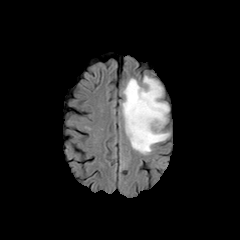
FLAIR magnetic resonance.
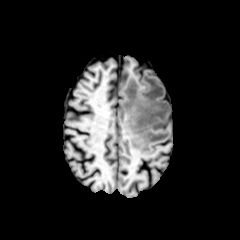
Same slice, T1-weighted MR image.
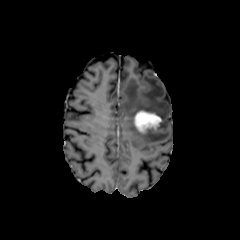
Post-contrast T1-weighted MR of the same slice.
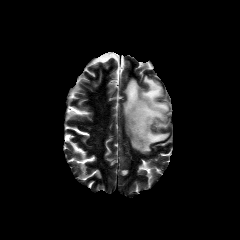
T2-weighted MRI of the same slice.
240x240 px; Brain
The edema is at x1=122 y1=75 x2=169 y2=154. The enhancing tumor lies within x1=134 y1=110 x2=161 y2=133.